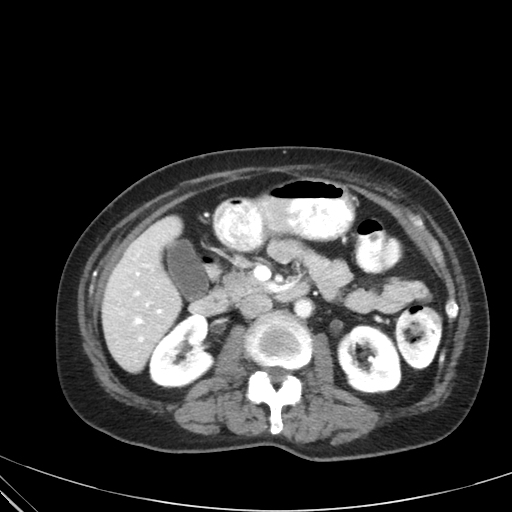 Image size 512x512, CT image
<segmentation>
  <pancreas>(left=231, top=270, right=242, bottom=284), (left=245, top=271, right=253, bottom=282)</pancreas>
</segmentation>